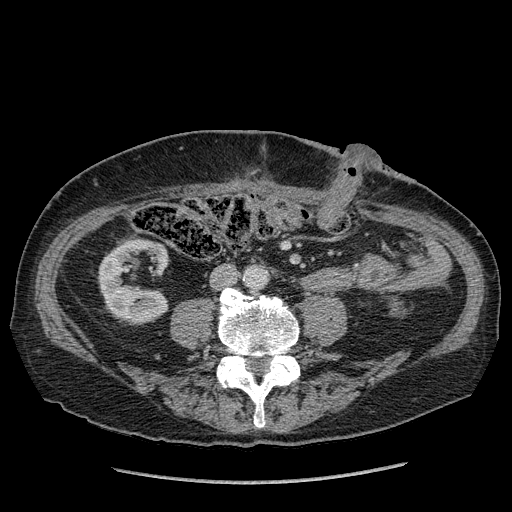

CT slice
Kidney — [x1=99, y1=239, x2=167, y2=322].